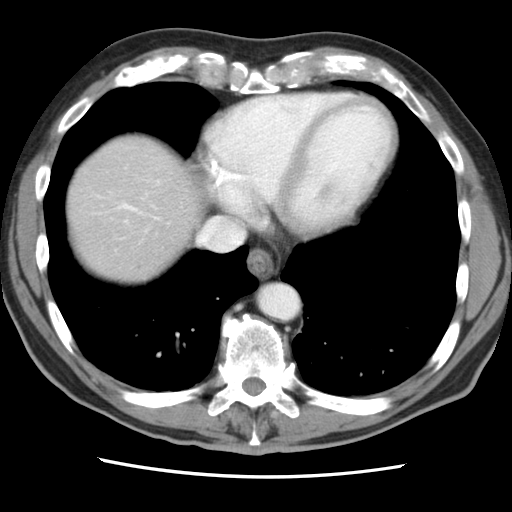

Abdomen | Computed tomography | Image size 512x512
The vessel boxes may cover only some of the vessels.
hepatic_vessel:
  - (left=119, top=203, right=134, bottom=209)
  - (left=157, top=181, right=159, bottom=182)
  - (left=125, top=220, right=127, bottom=222)